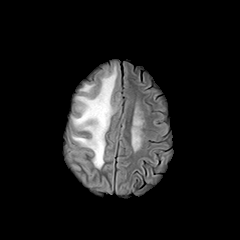
FLAIR MR image.
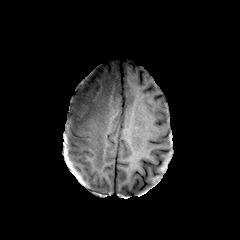
T1-weighted MR image.
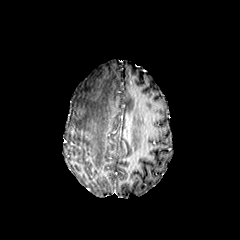
Post-contrast T1-weighted MR.
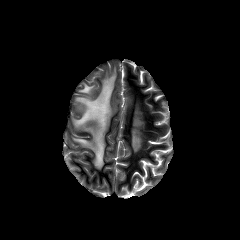
Same slice, T2-weighted MR image.
Brain
The edema appears at x1=73, y1=68, x2=117, y2=168.